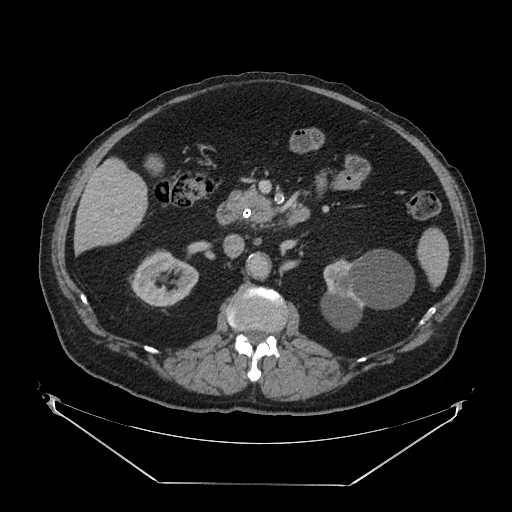

CT scan slice

pancreas:
  - [231, 191, 273, 220]
pancreatic_tumor:
  - [252, 200, 265, 214]